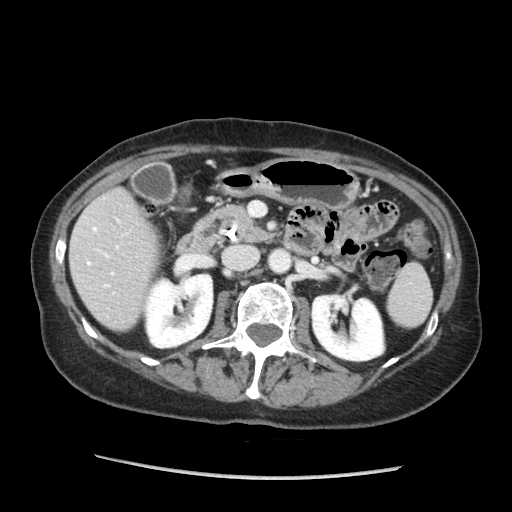

Computed tomography

Annotated regions:
* pancreatic tumor: (225, 206, 246, 219)
* pancreas: (213, 205, 270, 241)